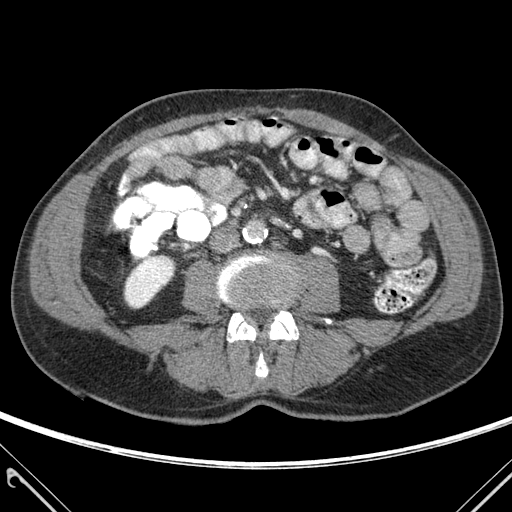
Abdomen. CT image. 512x512. Bone: <box>256,353,267,376</box>, <box>228,313,255,341</box>, <box>218,256,294,307</box>, <box>269,310,298,339</box>.
Kidney: <box>125,256,172,307</box>.